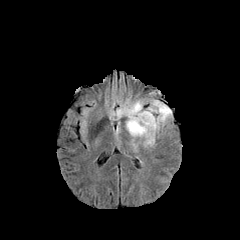
FLAIR MR.
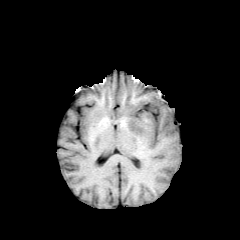
T1-weighted MR image of the same slice.
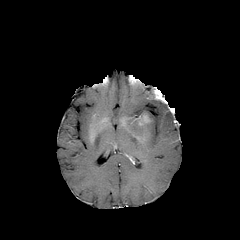
Post-contrast T1-weighted magnetic resonance of the same slice.
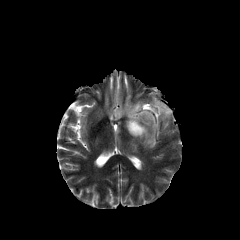
T2-weighted MRI of the same slice.
Edema: 120:95:173:152.
Non-enhancing tumor core: 132:115:148:124.